Slice 551/654 | CT | Field of view 400 mm wide, 0.70 mm slice spacing | Liver

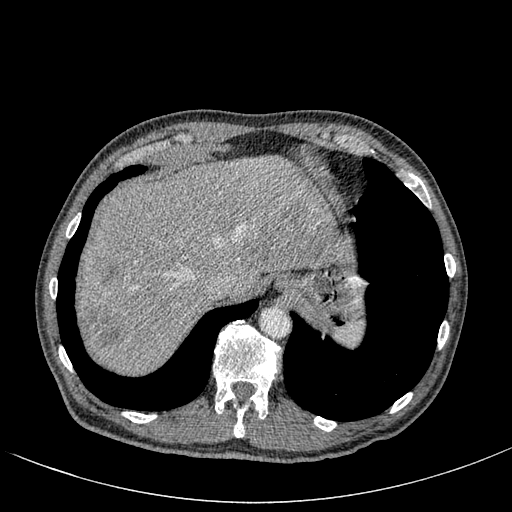

Findings:
* hepatic lesion: 100,265,119,284; 287,202,309,222; 83,304,127,346; 250,249,272,263
* liver: 80,154,351,374